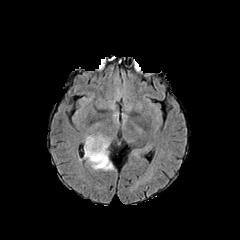
FLAIR MR.
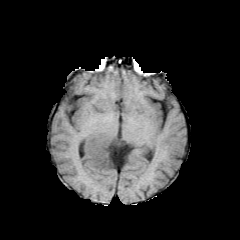
T1-weighted MR.
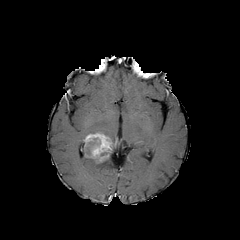
Post-contrast T1-weighted MR image.
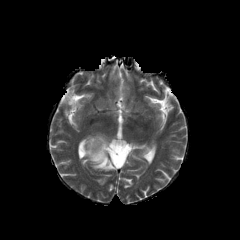
Same slice, T2-weighted MR image.
Brain
enhancing_tumor:
  - (x1=83, y1=133, x2=118, y2=163)
edema:
  - (x1=84, y1=156, x2=113, y2=170)